CT; Slice 374/761 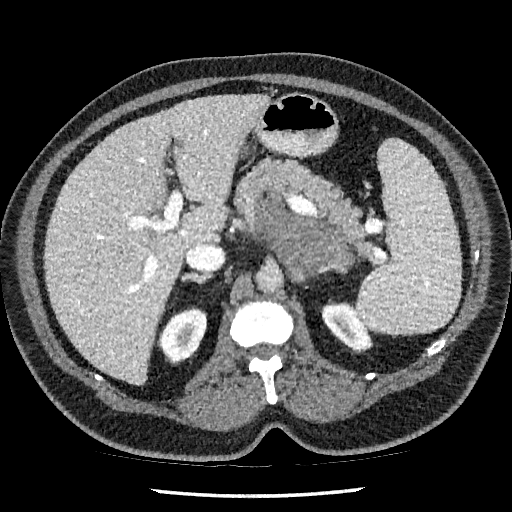

Focal liver lesion: bounding box x1=174 y1=139 x2=183 y2=148.
Liver: bounding box x1=45 y1=95 x2=268 y2=384.
Kidney: bounding box x1=160 y1=310 x2=205 y2=361, x1=323 y1=304 x2=370 y2=349.